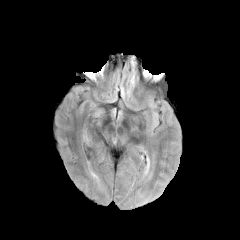
FLAIR magnetic resonance.
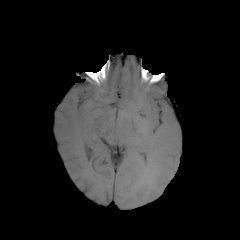
T1-weighted MR of the same slice.
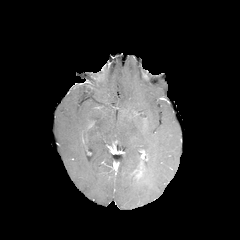
Same slice, post-contrast T1-weighted MRI.
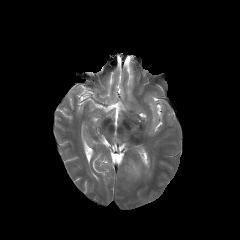
T2-weighted MR.
The enhancing tumor is located at l=131, t=160, r=143, b=179.